Brain
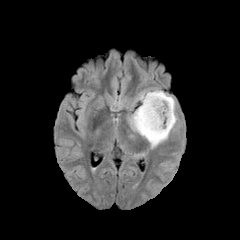
FLAIR MR.
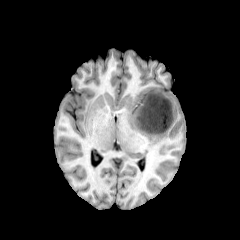
Same slice, T1-weighted MR image.
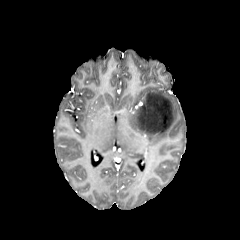
Same slice, post-contrast T1-weighted MR.
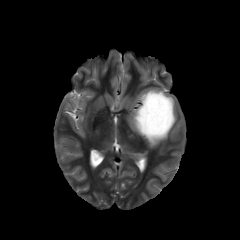
T2-weighted MR image.
edema: bbox(128, 87, 179, 148); bbox(114, 99, 128, 105) | non-enhancing tumor core: bbox(134, 92, 172, 136)